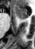
MR image | Medial temporal lobe

{
  "anterior_hippocampus": [
    "14,5,27,18"
  ]
}